FLAIR MR.
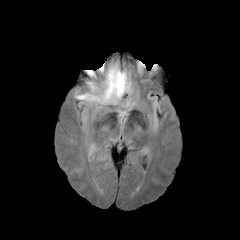
T1-weighted MR image.
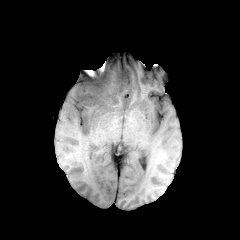
Post-contrast T1-weighted MR image.
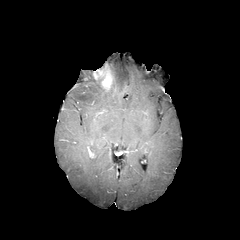
T2-weighted magnetic resonance.
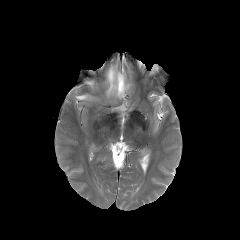
Non-enhancing tumor core — (92, 75, 105, 90).
Edema — (74, 61, 134, 119).
Enhancing tumor — (93, 64, 113, 90).